FLAIR MR image.
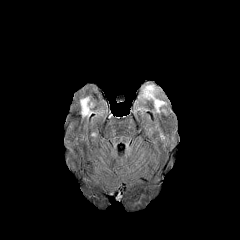
T1-weighted MRI.
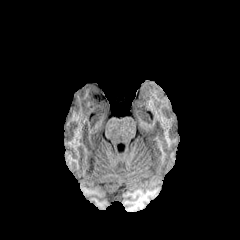
Post-contrast T1-weighted MRI.
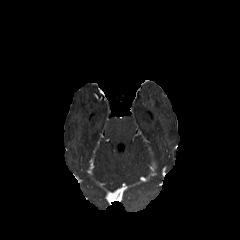
T2-weighted magnetic resonance.
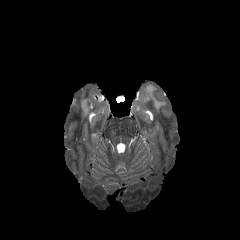
240x240 px, Brain
2 edema regions are bounded by box(140, 85, 164, 112); box(80, 97, 93, 117).